Field of view 492x492 mm; Slice index 55; CT scan slice; 512x512; Abdomen

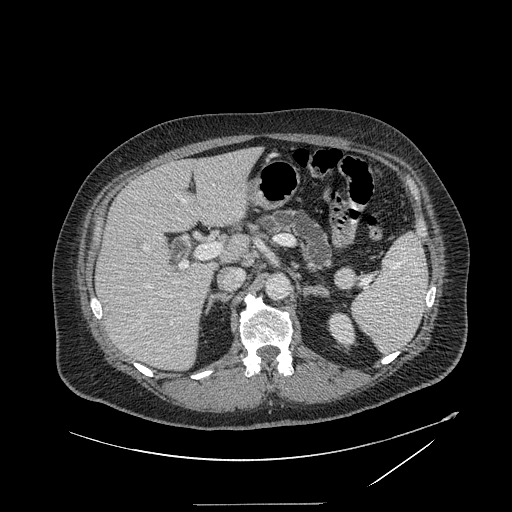

The pancreas lies within 257,210,332,270.